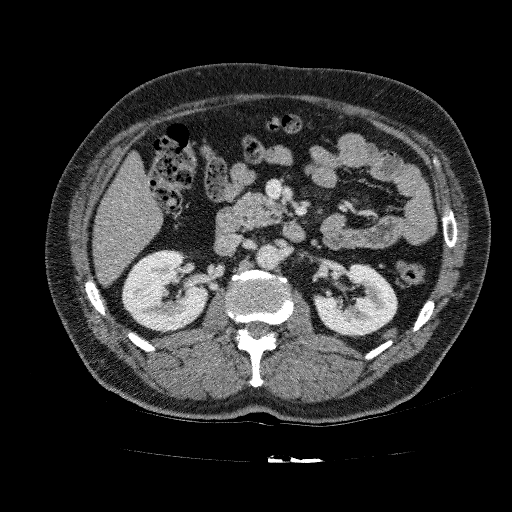 Liver, CT scan slice
Liver: <bbox>93, 152, 162, 285</bbox>.
Kidney: <bbox>123, 250, 207, 330</bbox>, <bbox>315, 265, 396, 334</bbox>.